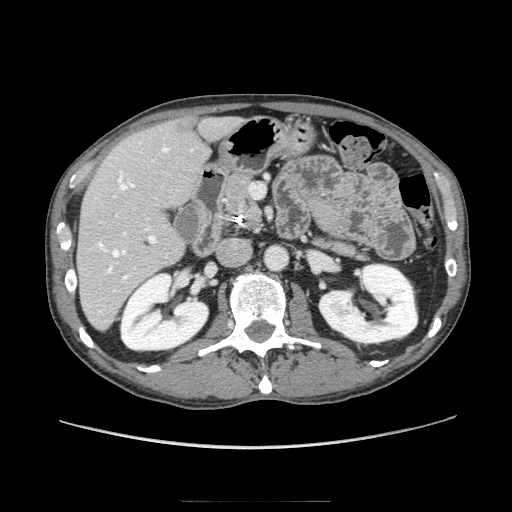

CT image, 512x512 px

Segmented structures:
- pancreas: [226, 176, 261, 223], [315, 237, 357, 255]
- pancreatic tumor: [228, 183, 247, 207]